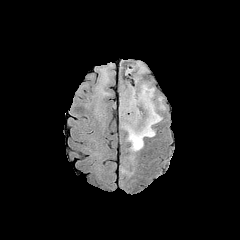
FLAIR MR image.
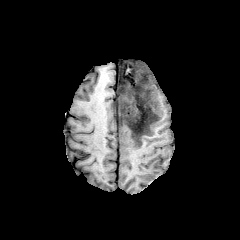
T1-weighted magnetic resonance of the same slice.
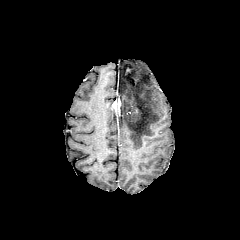
Same slice, post-contrast T1-weighted magnetic resonance.
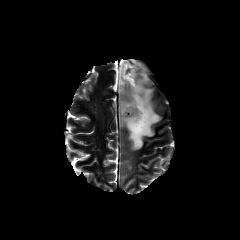
Same slice, T2-weighted MR.
Enhancing tumor at (113, 98, 121, 115).
Edema at (119, 63, 162, 151).
Non-enhancing tumor core at (119, 74, 157, 141).